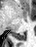 36x47. MRI slice.
The posterior hippocampus lies within <box>14,32,26,40</box>.